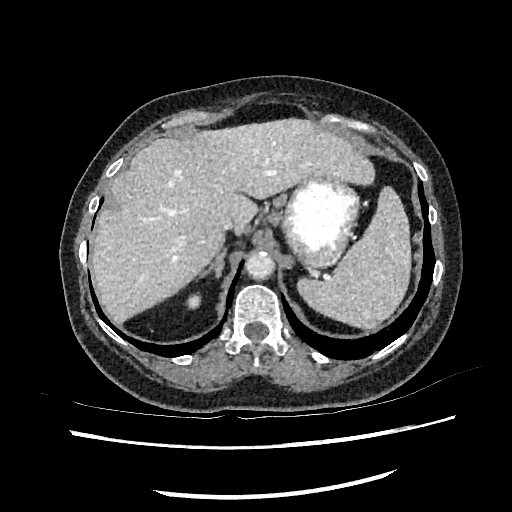

Computed tomography. Liver at 91,119,374,322.